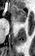 Hippocampus. Magnetic resonance.
Anterior hippocampus — (left=11, top=5, right=26, bottom=22).